Hippocampus | Slice index 9 | MRI
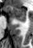 <segmentation>
  <anterior_hippocampus>[x1=5, y1=5, x2=25, y2=21]</anterior_hippocampus>
</segmentation>